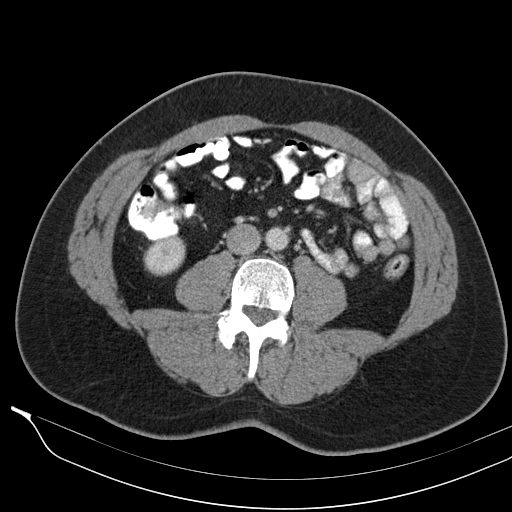
CT slice | Image size 512x512

colon_tumor:
  - <box>141,200,168,216</box>